FLAIR MRI.
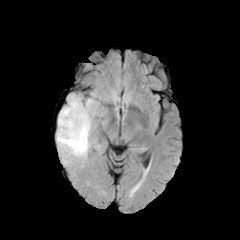
T1-weighted MR.
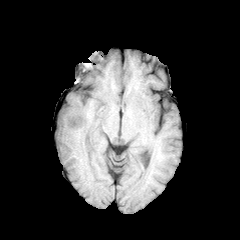
Post-contrast T1-weighted MR.
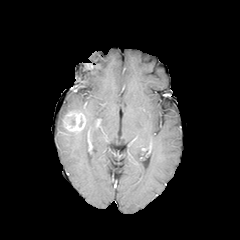
T2-weighted magnetic resonance.
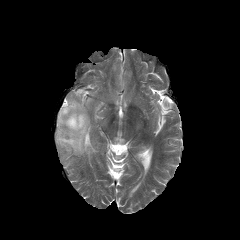
Head
{
  "edema": [
    "box=[56, 91, 103, 168]"
  ],
  "enhancing_tumor": [
    "box=[63, 110, 86, 134]"
  ]
}